CT slice. Slice 38/105. Abdomen.
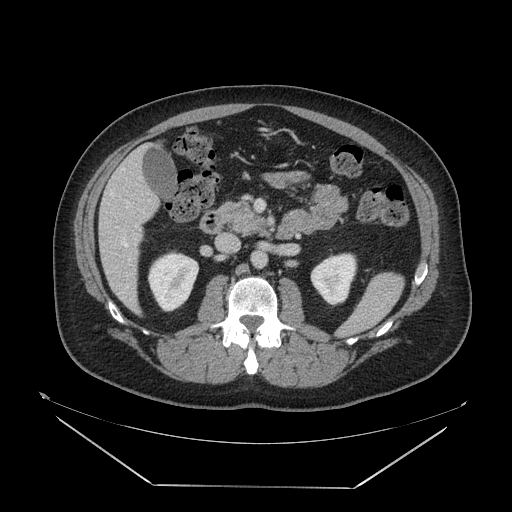 The pancreas lies within region(220, 202, 264, 233).